CT image

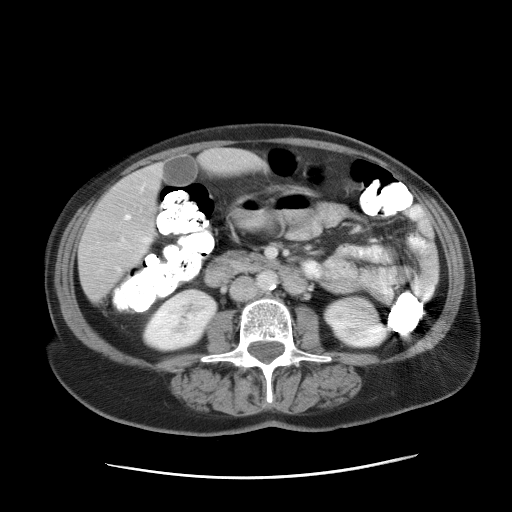

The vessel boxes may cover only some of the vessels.
hepatic vessel: [142,238,150,243], [116,267,119,270], [125,215,129,219]